Image width 434 mm | CT slice | Liver | Slice index 412 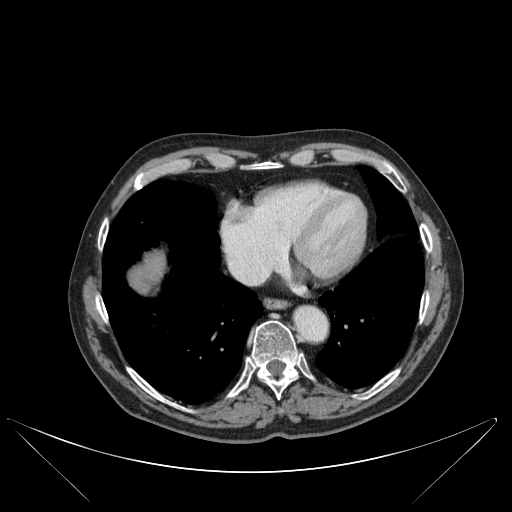
{"lung": ["(315,165,424,388)", "(102,180,262,403)"], "bone": ["(419,293,429,321)", "(134,173,146,189)", "(127,368,167,402)", "(228,321,312,399)", "(384,166,398,181)", "(98,219,107,249)", "(96,298,107,321)", "(363,369,399,398)", "(251,163,280,168)", "(420,224,432,251)"], "liver": ["(130,256,164,293)"]}